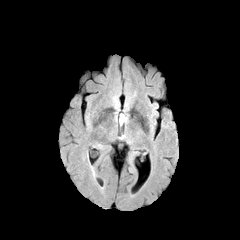
FLAIR magnetic resonance.
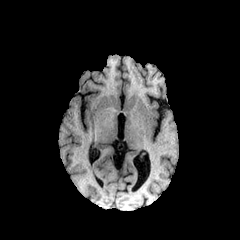
T1-weighted MRI.
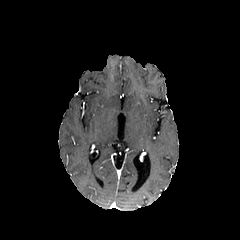
Post-contrast T1-weighted MR of the same slice.
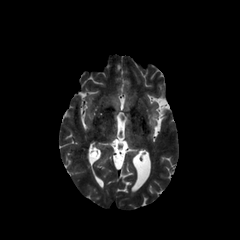
T2-weighted MRI.
Edema = <box>86,151,96,182</box>.